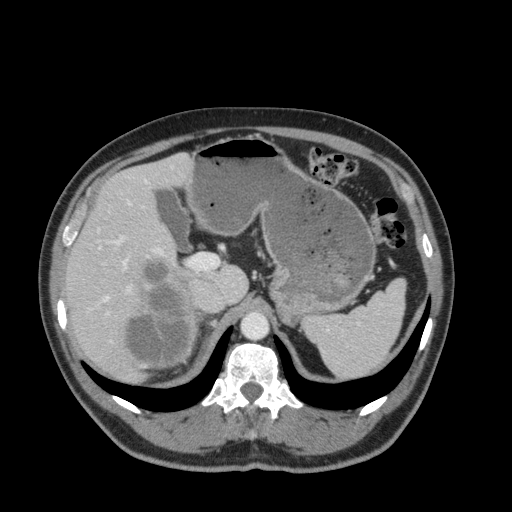
Computed tomography.
2 liver regions appear at left=66, top=154, right=192, bottom=381; left=185, top=266, right=247, bottom=303.